Heart, MR, Slice 33/100 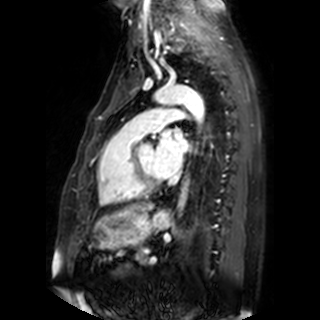

The left atrium lies within (left=155, top=129, right=189, bottom=176).